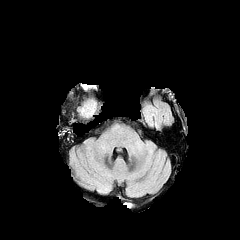
FLAIR MR.
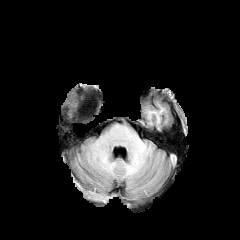
T1-weighted MR of the same slice.
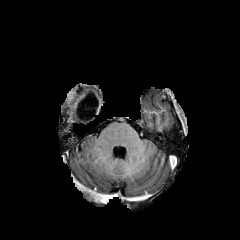
Same slice, post-contrast T1-weighted MR.
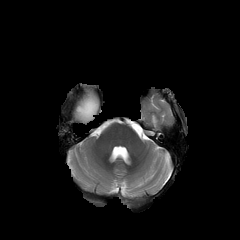
Same slice, T2-weighted MR.
Head
The non-enhancing tumor core appears at box(81, 100, 95, 116).